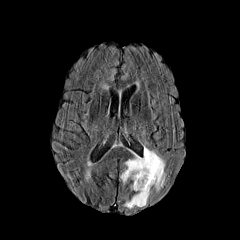
FLAIR magnetic resonance.
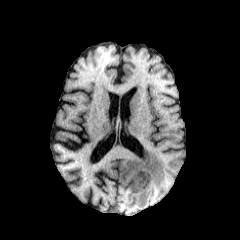
T1-weighted MR.
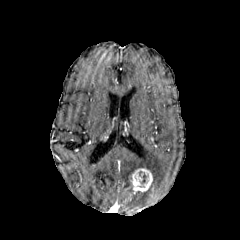
Same slice, post-contrast T1-weighted magnetic resonance.
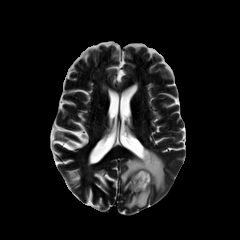
T2-weighted MR image of the same slice.
{"edema": ["x1=124, y1=188, x2=149, y2=210", "x1=118, y1=147, x2=166, y2=191"], "non-enhancing_tumor_core": ["x1=136, y1=170, x2=149, y2=187"], "enhancing_tumor": ["x1=131, y1=168, x2=152, y2=191"]}